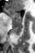

MRI, Medial temporal lobe
<segmentation>
  <posterior_hippocampus>12:21:22:35</posterior_hippocampus>
  <anterior_hippocampus>5:9:22:20</anterior_hippocampus>
</segmentation>